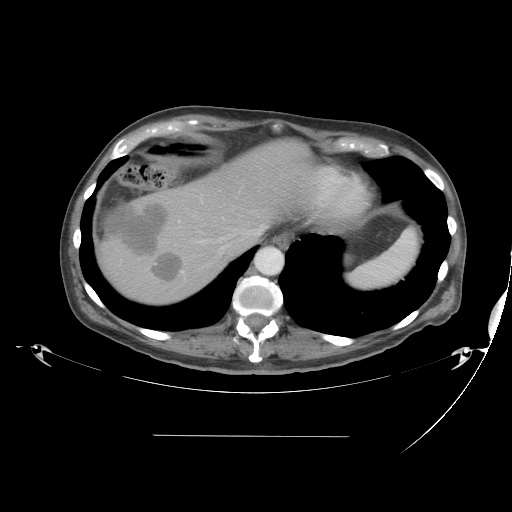 CT slice. Abdomen. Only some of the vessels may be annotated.
- liver tumor: (x1=152, y1=254, x2=181, y2=278), (x1=105, y1=205, x2=166, y2=257)
- hepatic vessel: (x1=216, y1=228, x2=251, y2=241), (x1=192, y1=215, x2=195, y2=216), (x1=218, y1=248, x2=224, y2=254)